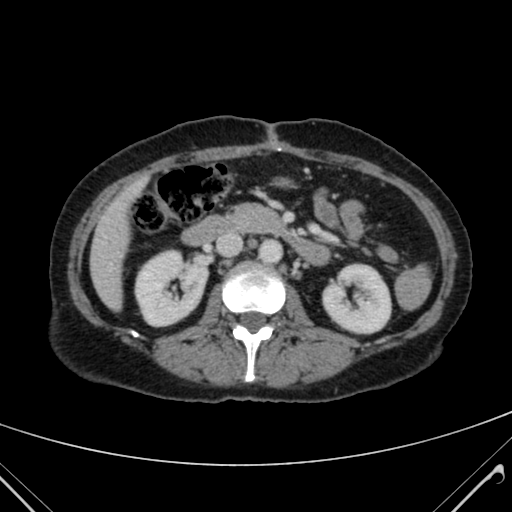

CT
The liver appears at l=91, t=179, r=142, b=306. 2 kidney regions appear at l=324, t=265, r=389, b=332; l=136, t=252, r=206, b=324.